FLAIR MR.
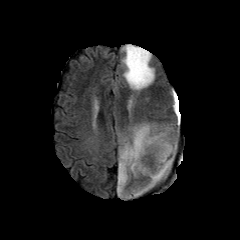
T1-weighted MR.
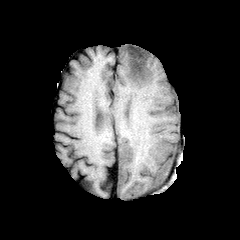
Post-contrast T1-weighted magnetic resonance.
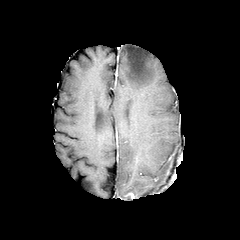
T2-weighted MR image.
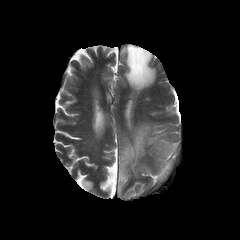
Brain
3 edema regions are bounded by bbox(150, 140, 175, 185); bbox(120, 44, 155, 90); bbox(118, 126, 156, 191). The non-enhancing tumor core lies within bbox(128, 46, 147, 81).